Slice 253/343. Field of view 360 mm wide, 1.25 mm slice spacing. Liver. CT image. 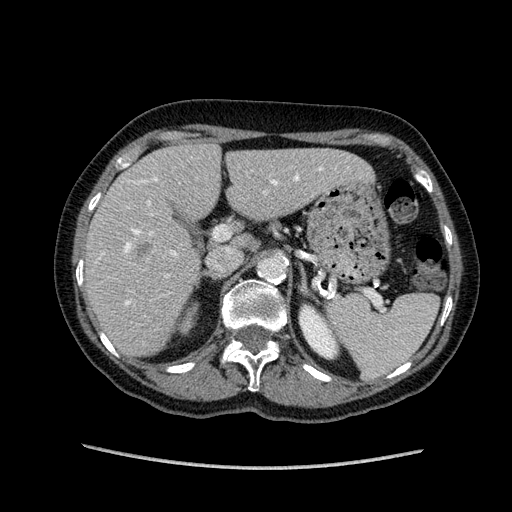
Kidney: <box>300,307,335,356</box>.
Liver: <box>86,146,368,352</box>.
Liver lesion: <box>137,244,150,254</box>.